Computed tomography

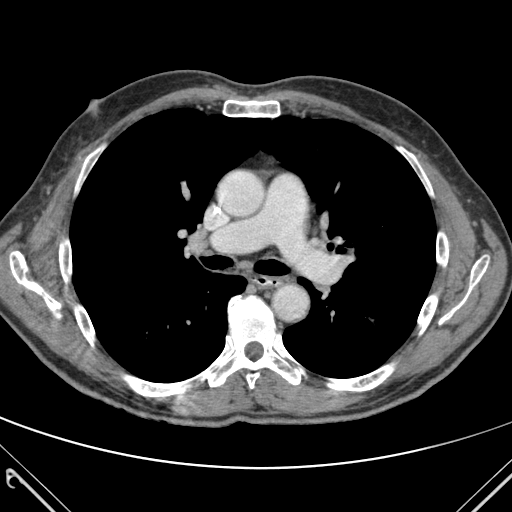 Lung: bounding box (x1=70, y1=108, x2=435, y2=382).
Bone: bounding box (x1=418, y1=295, x2=437, y2=333), (x1=327, y1=365, x2=393, y2=390), (x1=59, y1=241, x2=71, y2=281), (x1=398, y1=147, x2=432, y2=194), (x1=222, y1=100, x2=281, y2=117), (x1=124, y1=295, x2=303, y2=396), (x1=436, y1=232, x2=448, y2=265), (x1=439, y1=255, x2=488, y2=324), (x1=75, y1=306, x2=94, y2=345), (x1=10, y1=251, x2=60, y2=317), (x1=75, y1=148, x2=101, y2=190).